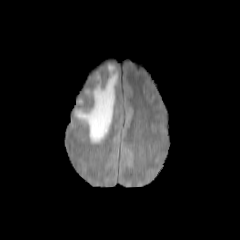
FLAIR MR image.
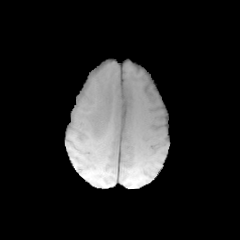
Same slice, T1-weighted magnetic resonance.
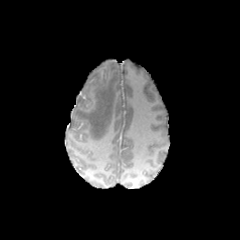
Post-contrast T1-weighted magnetic resonance of the same slice.
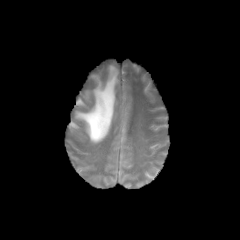
T2-weighted MR image.
Image size 240x240. Brain.
edema: 74:64:117:143